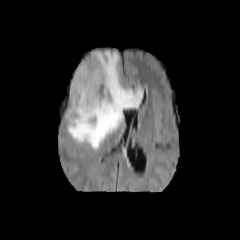
FLAIR MR.
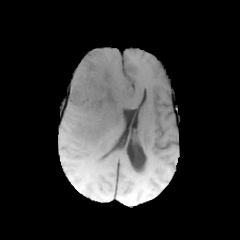
T1-weighted MR.
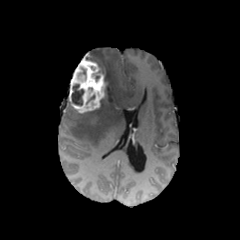
Post-contrast T1-weighted MRI.
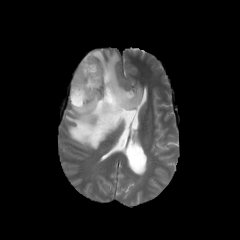
T2-weighted magnetic resonance of the same slice.
Non-enhancing tumor core: <bbox>71, 85, 83, 105</bbox>, <bbox>96, 62, 109, 107</bbox>.
Enhancing tumor: <bbox>68, 53, 106, 113</bbox>.
Edema: <bbox>66, 50, 142, 149</bbox>.